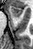 33x49. Medial temporal lobe. MRI slice. - anterior hippocampus: 11 6 22 16